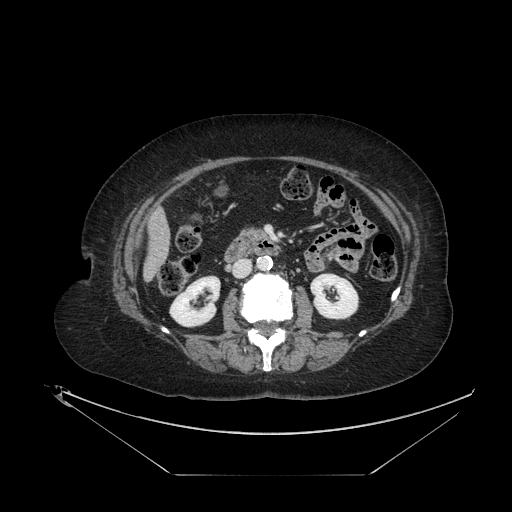

CT image, Image size 512x512
Annotated regions:
• pancreas: bbox=[247, 228, 265, 241]